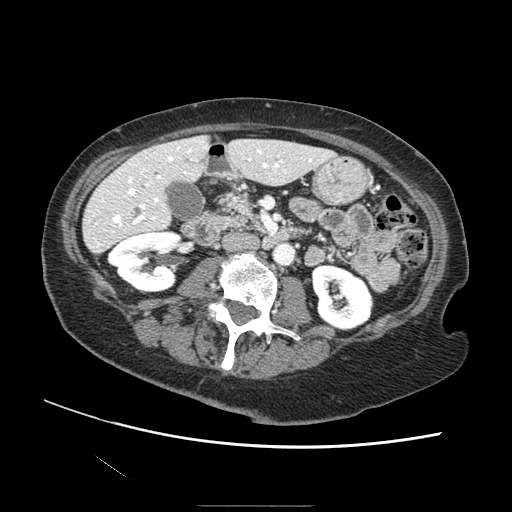

CT slice

Annotated regions:
- pancreas: [x1=217, y1=192, x2=262, y2=231]